FLAIR MR image.
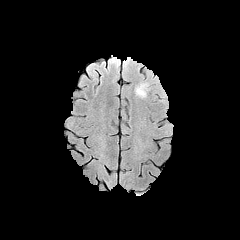
T1-weighted MR.
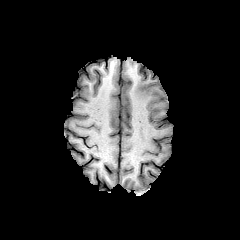
Post-contrast T1-weighted MR.
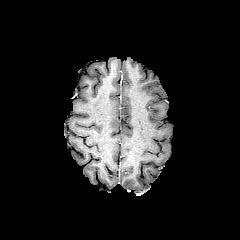
T2-weighted MR.
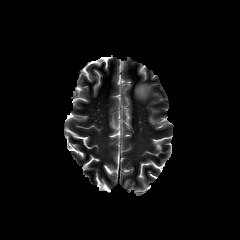
240x240
The edema is bounded by left=134, top=82, right=150, bottom=98.